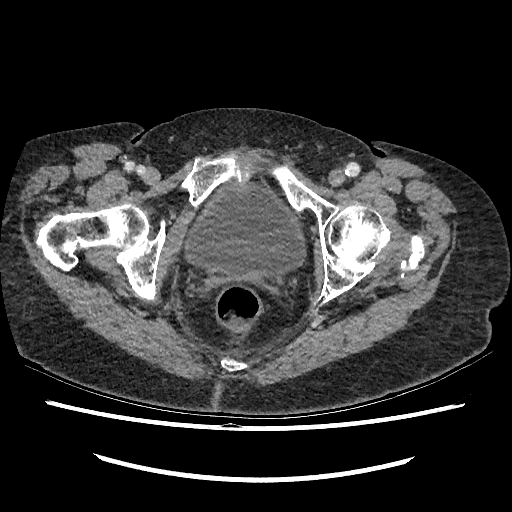
CT scan slice; Pelvis
urinary bladder: 180,181,306,287